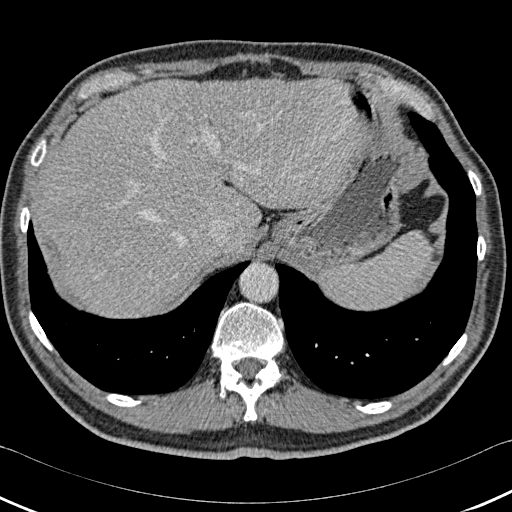

CT image
The liver appears at 38, 78, 372, 317. 9 bone regions appear at 468, 170, 481, 194; 31, 140, 45, 166; 29, 312, 52, 350; 106, 394, 140, 406; 443, 334, 466, 365; 477, 236, 485, 260; 212, 303, 282, 420; 356, 402, 391, 413; 20, 207, 29, 232. 2 lung regions are located at 27, 220, 250, 395; 275, 111, 477, 401.